Computed tomography. 512x512.

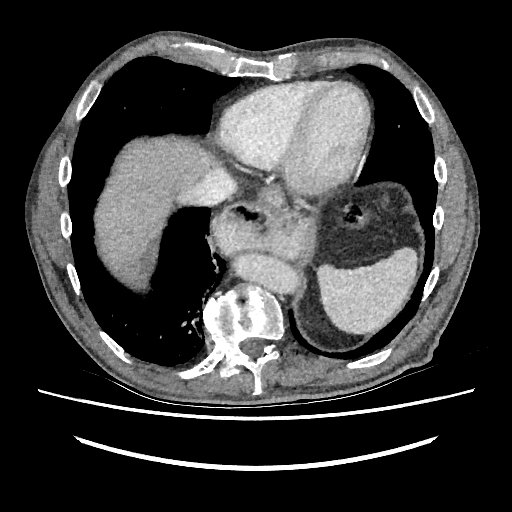
Liver = {"x1": 95, "y1": 136, "x2": 219, "y2": 276}, {"x1": 119, "y1": 241, "x2": 159, "y2": 288}.
Liver lesion = {"x1": 113, "y1": 237, "x2": 158, "y2": 286}.